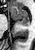 Hippocampus; Magnetic resonance

{
  "anterior_hippocampus": [
    "(9, 7, 29, 23)"
  ],
  "posterior_hippocampus": [
    "(21, 24, 27, 25)"
  ]
}